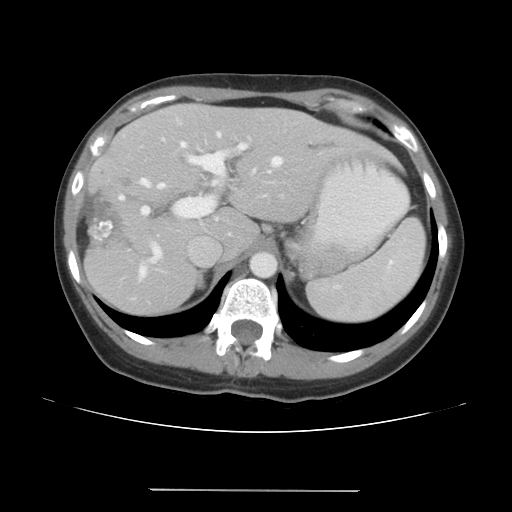
CT image
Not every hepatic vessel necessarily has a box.
Hepatic vessel: 162 138 165 141, 140 205 150 215, 158 184 164 187, 138 240 164 280, 140 180 149 185, 179 140 187 149, 173 195 215 218, 121 197 124 200, 271 156 283 168, 186 142 248 186.
Liver tumor: 88 196 132 248.